CT scan slice; Chest; Image size 512x512; Slice index 671
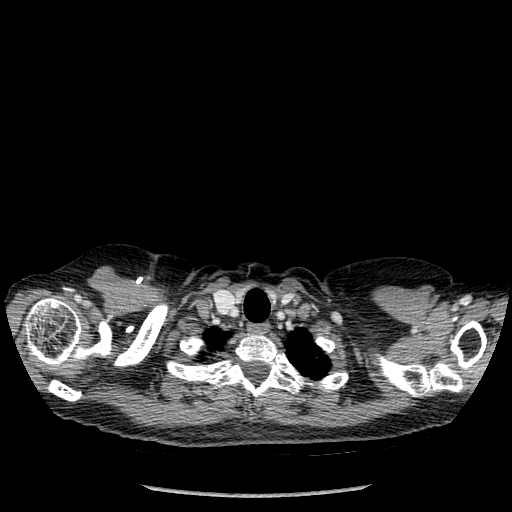 <segmentation>
  <lung>left=244, top=289, right=269, bottom=322; left=285, top=328, right=330, bottom=379; left=203, top=328, right=229, bottom=350</lung>
  <bone>left=24, top=298, right=111, bottom=366; left=167, top=333, right=314, bottom=396; left=315, top=336, right=335, bottom=352; left=47, top=380, right=81, bottom=401; left=450, top=320, right=486, bottom=372; left=180, top=337, right=203, bottom=355; left=374, top=354, right=463, bottom=396; left=114, top=303, right=168, bottom=366; left=316, top=372, right=348, bottom=391</bone>
</segmentation>